FLAIR magnetic resonance.
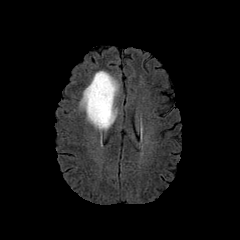
T1-weighted MR.
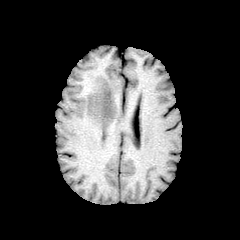
Post-contrast T1-weighted magnetic resonance.
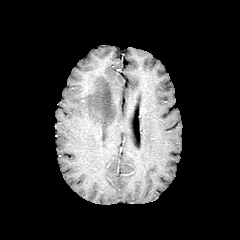
T2-weighted MR.
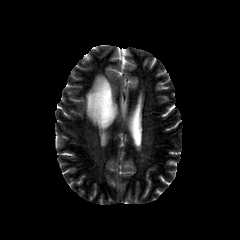
The edema appears at x1=79 y1=71 x2=118 y2=130.